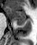 Magnetic resonance.
The posterior hippocampus is at 15:20:25:25. The anterior hippocampus lies within 6:6:25:19.